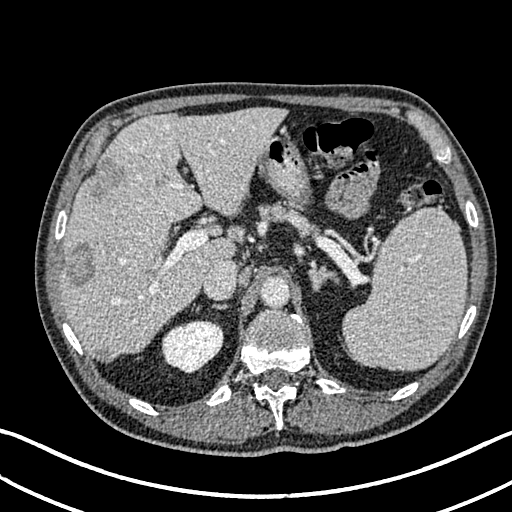
CT slice. 512x512.

2 liver regions appear at (left=62, top=107, right=285, bottom=361), (left=206, top=226, right=221, bottom=235). 3 hepatic lesion regions appear at (left=97, top=349, right=108, bottom=356), (left=86, top=158, right=125, bottom=201), (left=67, top=242, right=95, bottom=287). The kidney is bounded by (left=163, top=322, right=222, bottom=371).